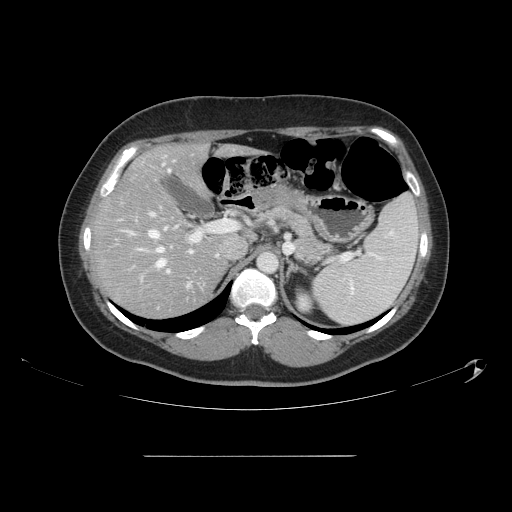 Image size 512x512 | Computed tomography

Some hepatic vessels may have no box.
hepatic vessel: l=166, t=270, r=169, b=272; l=150, t=212, r=154, b=215; l=148, t=230, r=158, b=237; l=156, t=247, r=163, b=252; l=189, t=239, r=199, b=242; l=189, t=250, r=192, b=252; l=187, t=285, r=188, b=287; l=156, t=259, r=164, b=266; l=138, t=249, r=141, b=249; l=165, t=227, r=167, b=228; l=126, t=231, r=132, b=233